MR image, Slice index 21, 36x51 px, Image width 36 mm
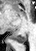
The posterior hippocampus appears at (11, 34, 26, 43).